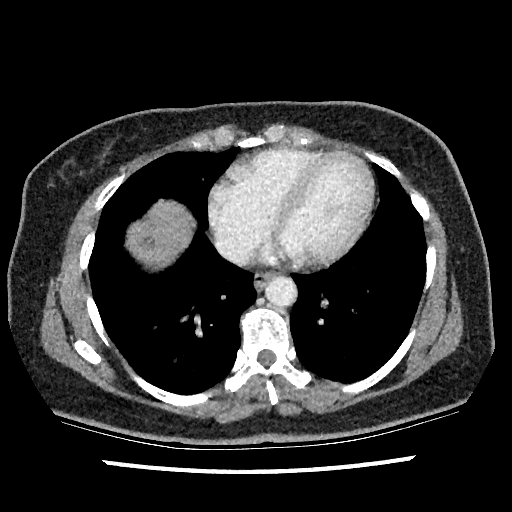 CT image

<segmentation>
  <liver>box(128, 201, 191, 264)</liver>
  <liver_lesion>box(142, 236, 154, 248)</liver_lesion>
</segmentation>